FLAIR MR.
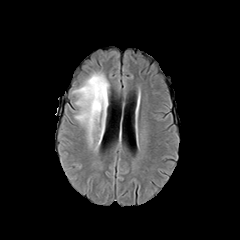
T1-weighted MRI.
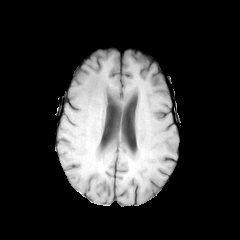
Post-contrast T1-weighted MRI.
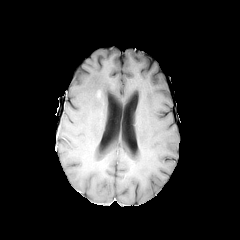
T2-weighted MR image.
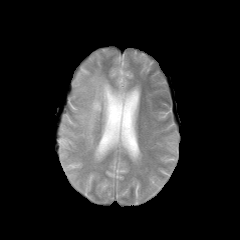
Head; 240x240
The edema is at (72,71,110,146).